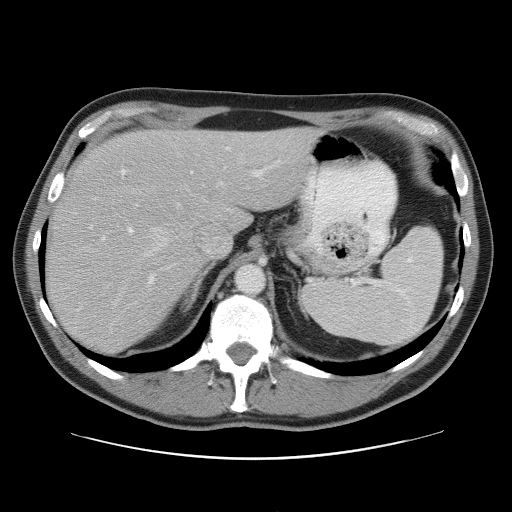
CT image
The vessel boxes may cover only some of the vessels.
{
  "hepatic_vessel": [
    "[147, 228, 168, 255]",
    "[176, 203, 180, 209]",
    "[135, 204, 137, 206]",
    "[222, 206, 233, 212]",
    "[148, 273, 154, 284]",
    "[226, 148, 229, 150]",
    "[243, 161, 280, 177]",
    "[189, 170, 192, 173]",
    "[199, 196, 207, 206]",
    "[89, 226, 91, 228]",
    "[120, 169, 126, 175]",
    "[101, 237, 104, 240]",
    "[200, 213, 202, 216]",
    "[217, 182, 222, 185]",
    "[128, 228, 131, 232]"
  ]
}